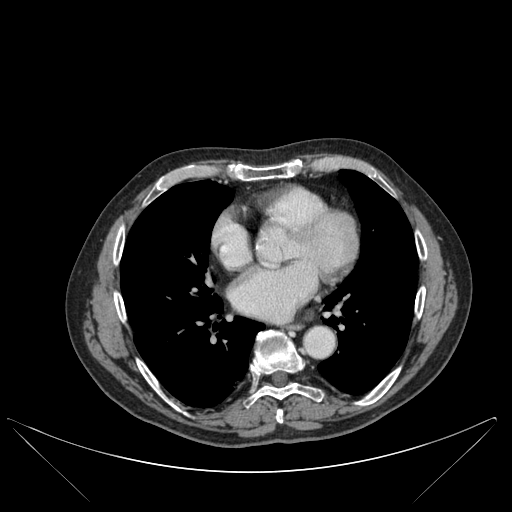

CT scan slice
bone: <bbox>114, 292, 125, 321</bbox>, <bbox>156, 177, 164, 189</bbox>, <bbox>136, 359, 179, 410</bbox>, <bbox>225, 161, 303, 180</bbox>, <bbox>415, 231, 426, 259</bbox>, <bbox>276, 409, 282, 422</bbox>, <bbox>251, 330, 303, 378</bbox>, <bbox>415, 286, 425, 317</bbox>, <bbox>250, 383, 323, 403</bbox>, <bbox>356, 368, 400, 405</bbox>, <bbox>113, 226, 124, 264</bbox> | lung: <bbox>120, 180, 264, 406</bbox>, <bbox>318, 170, 418, 393</bbox>